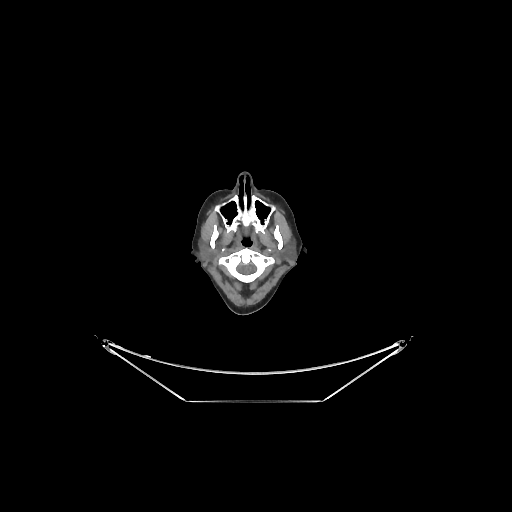 CT scan slice
Brain — bbox(236, 261, 256, 275).